CT image, Lung, Field of view 440x440 mm
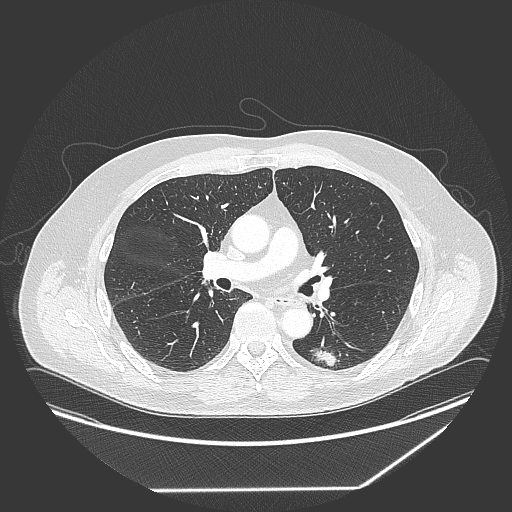 {"lung_tumor": ["l=310, t=347, r=337, b=368"]}